FLAIR MR.
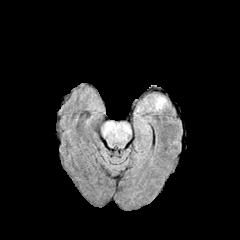
T1-weighted magnetic resonance.
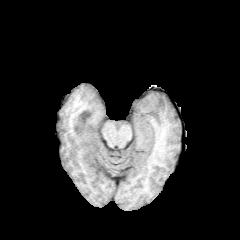
Post-contrast T1-weighted MR image.
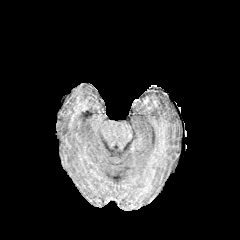
T2-weighted MRI.
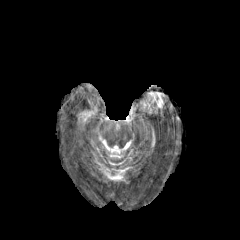
Head
Edema: <bbox>141, 100, 151, 111</bbox>, <bbox>149, 94, 166, 111</bbox>.